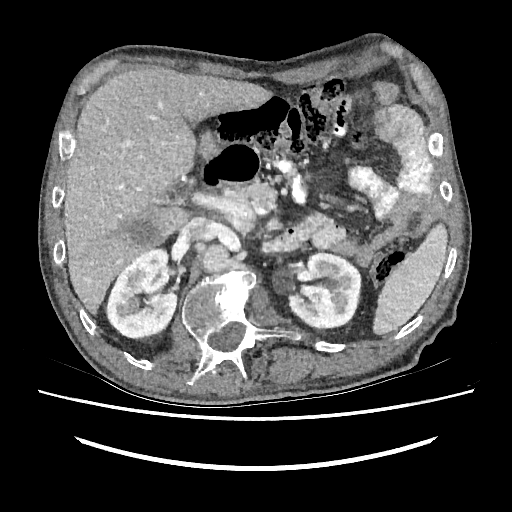 CT slice
Liver: x1=64 y1=69 x2=270 y2=314.
Kidney: x1=107 y1=249 x2=176 y2=337, x1=290 y1=253 x2=360 y2=327.
Liver lesion: x1=118 y1=215 x2=161 y2=248.